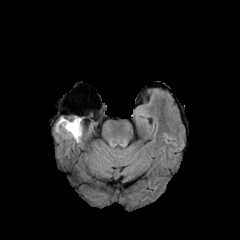
FLAIR MRI.
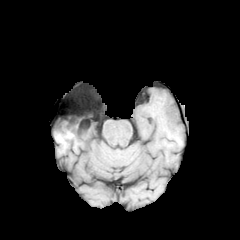
T1-weighted magnetic resonance.
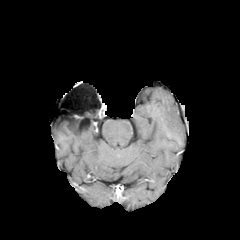
Post-contrast T1-weighted MRI.
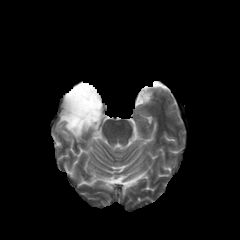
T2-weighted magnetic resonance of the same slice.
240x240 px
edema:
  - [x1=56, y1=117, x2=82, y2=142]
non-enhancing_tumor_core:
  - [x1=62, y1=116, x2=83, y2=131]